Abdomen; 512x512; Image width 388 mm; CT scan slice
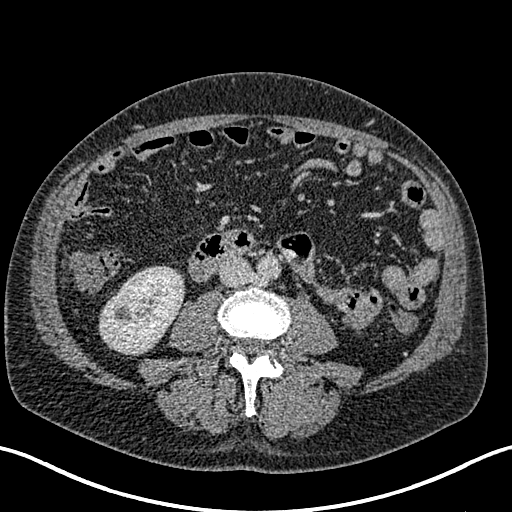 The kidney appears at box(100, 267, 183, 353).